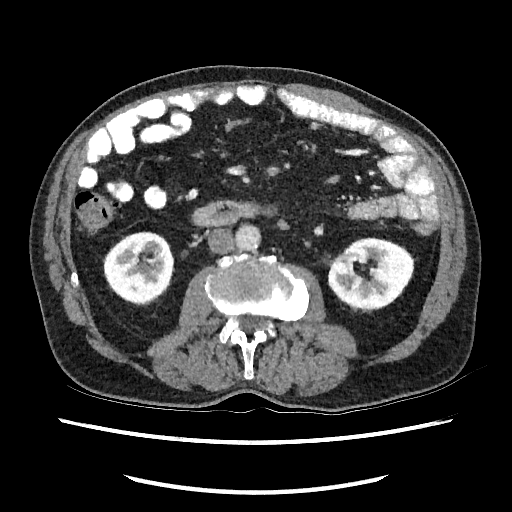 CT scan slice

2 kidney regions are located at (x1=104, y1=232, x2=173, y2=304), (x1=328, y1=238, x2=413, y2=311).